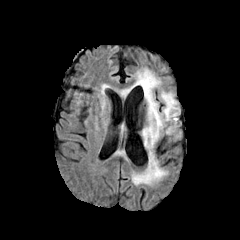
FLAIR MR.
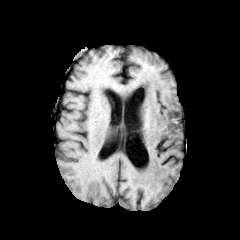
T1-weighted MR image.
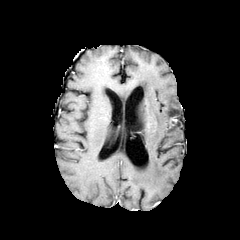
Post-contrast T1-weighted MRI.
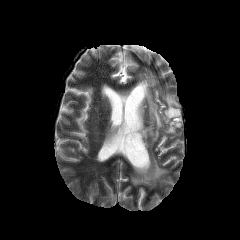
Same slice, T2-weighted MR.
Brain
edema:
  - {"x1": 120, "y1": 68, "x2": 180, "y2": 186}